CT image; Slice 131 of 247

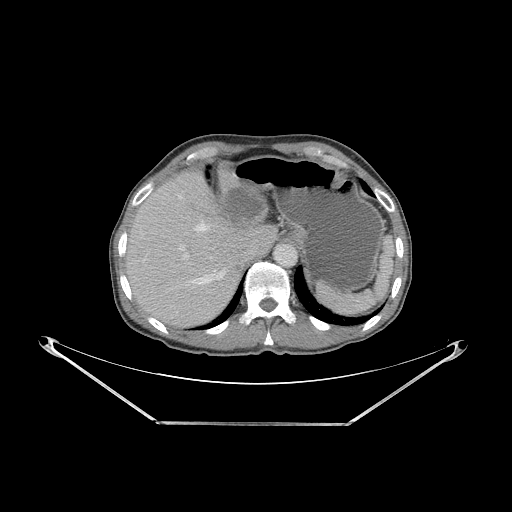
{
  "liver": [
    "box(127, 163, 276, 327)"
  ],
  "bone": [
    "box(133, 185, 151, 205)",
    "box(392, 278, 400, 297)",
    "box(148, 318, 167, 332)",
    "box(118, 233, 126, 255)",
    "box(363, 316, 380, 330)",
    "box(396, 238, 403, 257)",
    "box(242, 262, 294, 323)",
    "box(265, 332, 272, 344)",
    "box(310, 317, 329, 329)",
    "box(120, 276, 131, 299)",
    "box(206, 321, 228, 333)",
    "box(375, 189, 394, 211)"
  ],
  "lung": [
    "box(209, 285, 242, 326)",
    "box(294, 269, 371, 325)"
  ],
  "focal_liver_lesion": [
    "box(225, 188, 261, 227)"
  ]
}